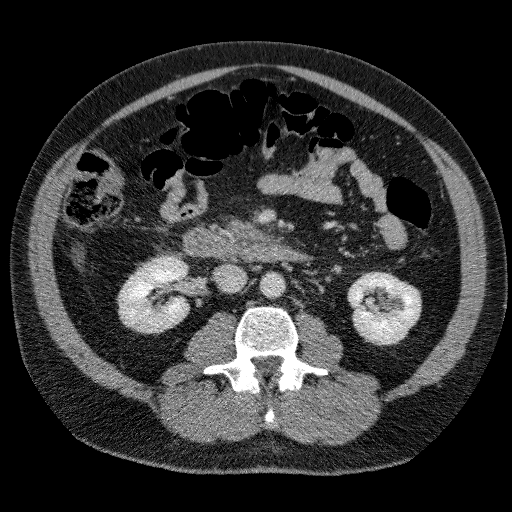

512x512; CT image
liver: {"x1": 72, "y1": 243, "x2": 84, "y2": 266} | kidney: {"x1": 349, "y1": 273, "x2": 419, "y2": 343}, {"x1": 120, "y1": 257, "x2": 187, "y2": 331}